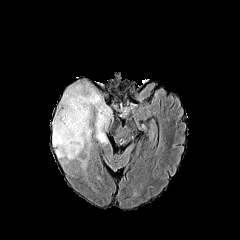
FLAIR magnetic resonance.
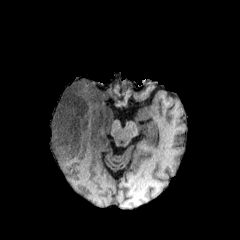
T1-weighted magnetic resonance.
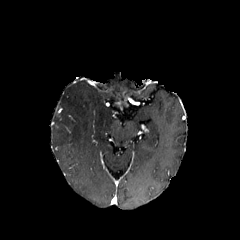
Same slice, post-contrast T1-weighted MRI.
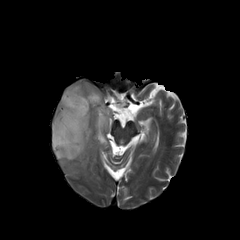
T2-weighted magnetic resonance.
Findings:
• edema: (51,80,112,170)